CT scan slice; Image size 512x512; Slice index 58 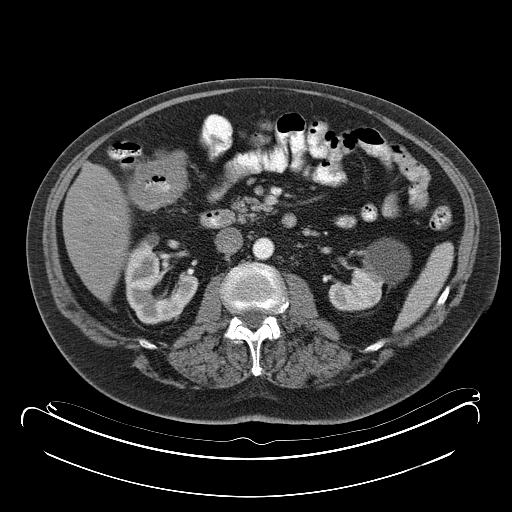 Colon tumor = {"x1": 128, "y1": 151, "x2": 187, "y2": 210}.